CT scan slice | Liver
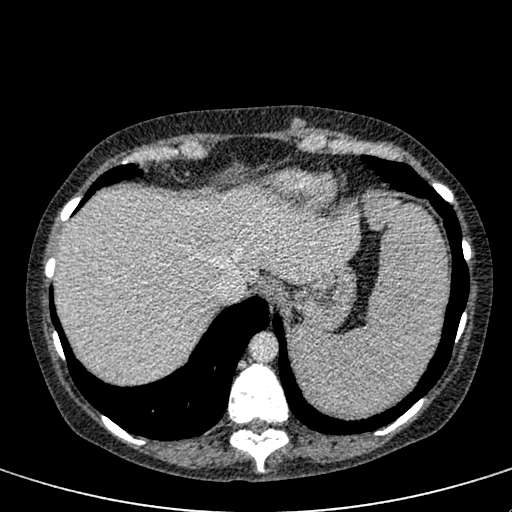 Liver = rect(57, 189, 359, 384).
Hepatic lesion = rect(194, 232, 212, 248).